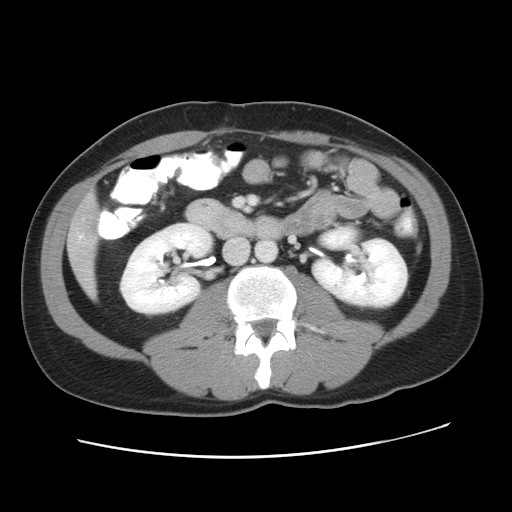
CT image. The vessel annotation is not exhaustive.
The hepatic vessel is bounded by x1=78 y1=234 x2=83 y2=241.